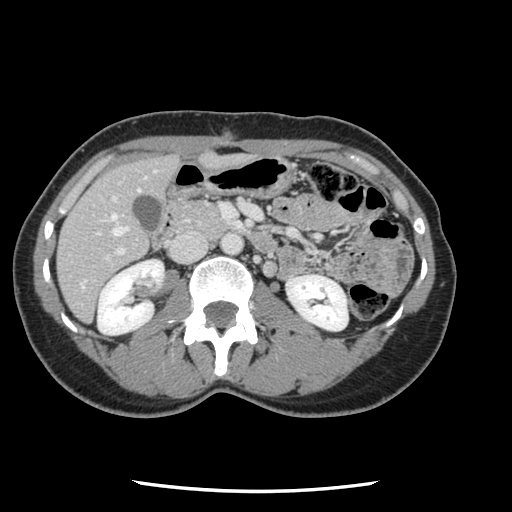
Abdomen. CT.
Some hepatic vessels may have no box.
<segmentation>
  <hepatic_vessel>rect(112, 197, 114, 199); rect(113, 227, 127, 235); rect(117, 248, 122, 253); rect(111, 213, 116, 218); rect(81, 281, 84, 286)</hepatic_vessel>
</segmentation>